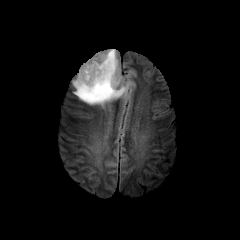
FLAIR MR.
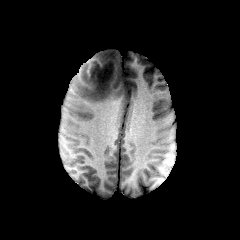
T1-weighted MR of the same slice.
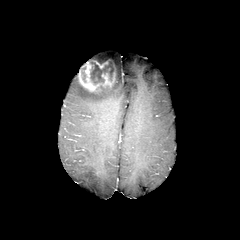
Same slice, post-contrast T1-weighted magnetic resonance.
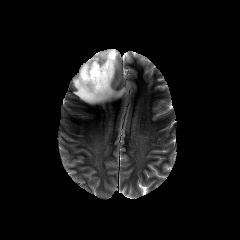
T2-weighted magnetic resonance of the same slice.
Brain
Non-enhancing tumor core = 89 59 116 94, 81 66 86 82.
Enhancing tumor = 79 62 100 91, 102 74 111 86.
Edema = 72 49 129 106.